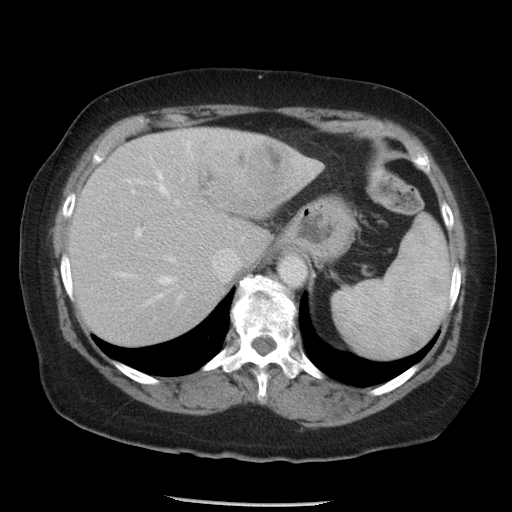 CT scan slice; Liver
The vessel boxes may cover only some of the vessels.
Liver tumor = bbox(240, 140, 287, 173).
Principal 15 of 17 hepatic vessel regions = bbox(165, 254, 175, 261); bbox(142, 293, 162, 305); bbox(104, 235, 107, 237); bbox(113, 233, 116, 234); bbox(131, 189, 134, 192); bbox(177, 295, 182, 300); bbox(175, 200, 178, 204); bbox(110, 183, 112, 186); bbox(158, 275, 175, 284); bbox(135, 228, 142, 236); bbox(134, 178, 146, 183); bbox(115, 272, 134, 278); bbox(154, 170, 168, 195); bbox(126, 178, 131, 183); bbox(100, 254, 104, 257).